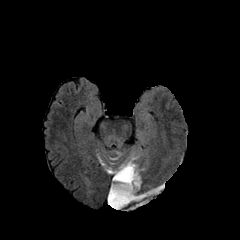
FLAIR MR.
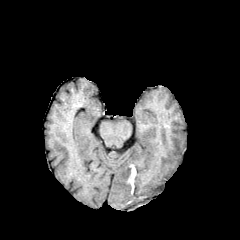
T1-weighted MRI of the same slice.
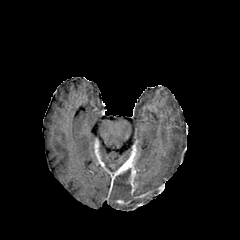
Post-contrast T1-weighted magnetic resonance.
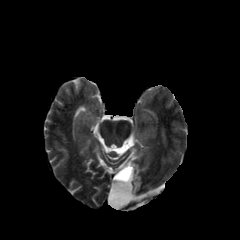
Same slice, T2-weighted magnetic resonance.
Image size 240x240
{
  "edema": [
    "region(108, 168, 157, 210)"
  ],
  "non-enhancing_tumor_core": [
    "region(114, 169, 130, 183)",
    "region(130, 151, 139, 194)"
  ],
  "enhancing_tumor": [
    "region(114, 149, 136, 186)"
  ]
}